Brain; Slice 69/155
FLAIR MR.
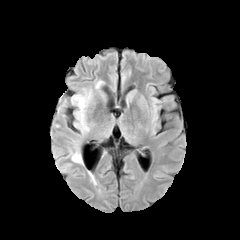
T1-weighted MR.
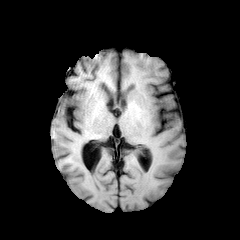
Post-contrast T1-weighted MR.
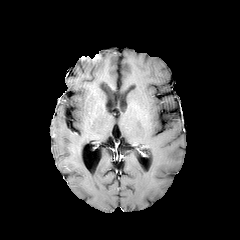
T2-weighted magnetic resonance.
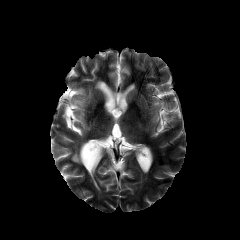
3 edema regions are located at 68,147,83,163; 94,81,102,89; 62,89,92,135.